CT scan slice | Slice index 101 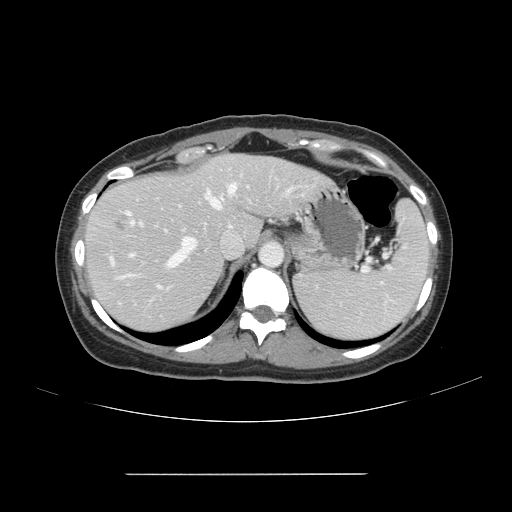

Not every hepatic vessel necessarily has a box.
10 hepatic vessel regions are located at [x1=140, y1=222, x2=141, y2=224], [x1=111, y1=257, x2=113, y2=264], [x1=205, y1=189, x2=222, y2=208], [x1=126, y1=212, x2=130, y2=214], [x1=167, y1=237, x2=195, y2=267], [x1=228, y1=184, x2=235, y2=193], [x1=118, y1=275, x2=131, y2=278], [x1=287, y1=188, x2=291, y2=191], [x1=131, y1=220, x2=134, y2=224], [x1=130, y1=254, x2=133, y2=255]. The liver tumor is bounded by [x1=116, y1=218, x2=126, y2=230].